Hippocampus. Field of view 36x46 mm. MRI.

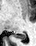 • posterior hippocampus: bbox=[13, 33, 25, 39]